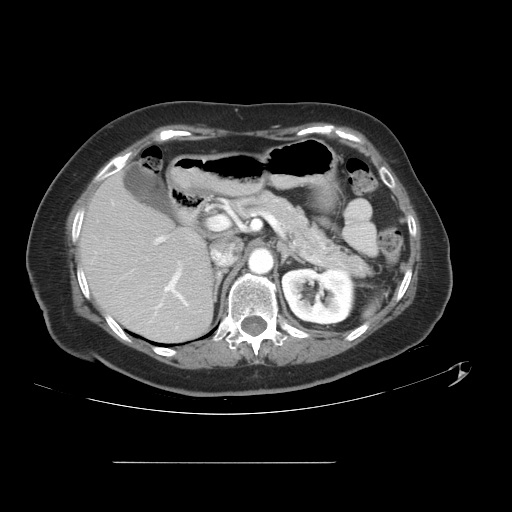 CT scan slice, Image size 512x512
The pancreas is bounded by <bbox>229, 193, 374, 278</bbox>.